FLAIR MRI.
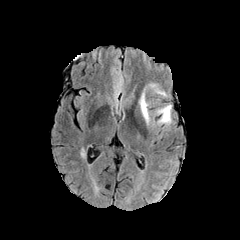
T1-weighted MR image.
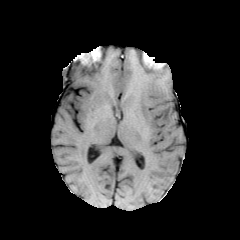
Post-contrast T1-weighted magnetic resonance.
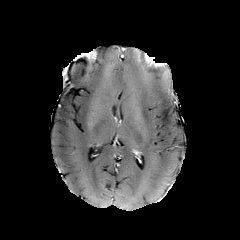
T2-weighted MR image.
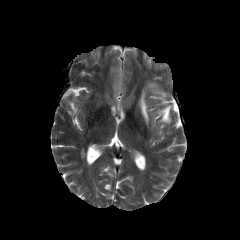
Head.
edema: (139, 89, 172, 125), (152, 89, 166, 97)